FLAIR magnetic resonance.
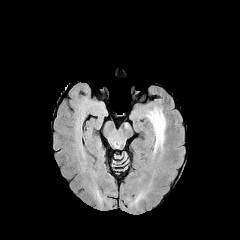
T1-weighted MR image.
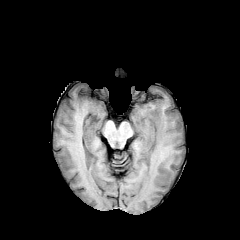
Post-contrast T1-weighted magnetic resonance.
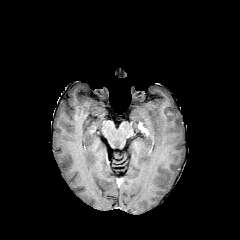
T2-weighted MR.
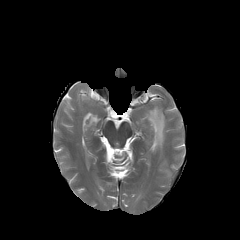
Brain. 240x240.
Edema: bounding box x1=144, y1=106, x2=166, y2=153.